Computed tomography 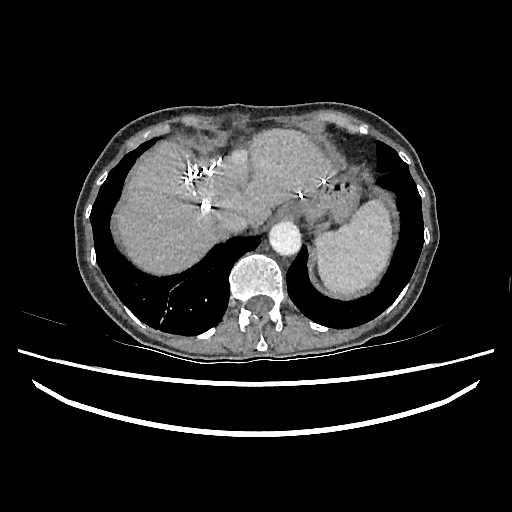

{"liver": ["region(118, 130, 332, 272)"]}